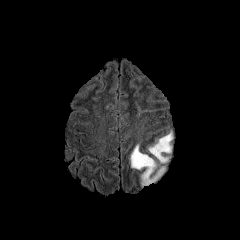
FLAIR magnetic resonance.
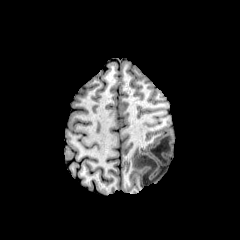
T1-weighted MR of the same slice.
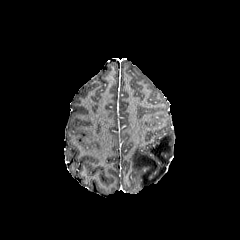
Post-contrast T1-weighted MR image.
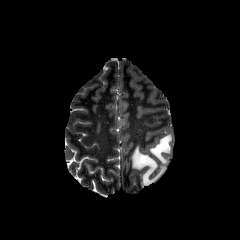
T2-weighted MRI.
Findings:
* edema: (x1=148, y1=131, x2=172, y2=162), (x1=131, y1=145, x2=164, y2=185)